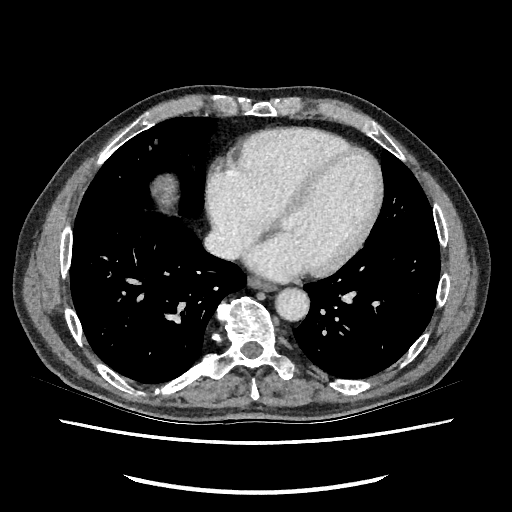 CT slice
Segmented structures:
- liver: [153,177,173,203]